CT scan slice; Abdomen; Slice index 272
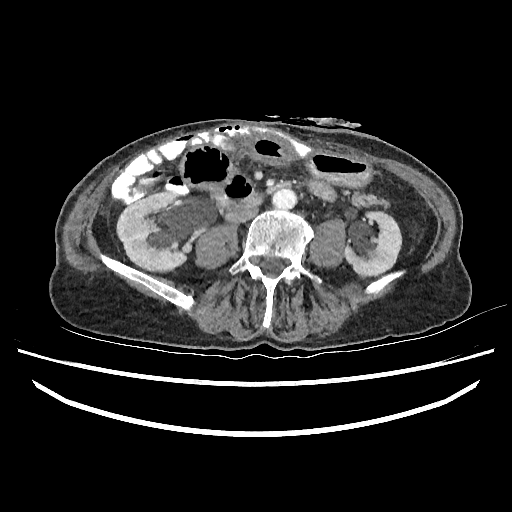 <segmentation>
  <kidney>l=183, t=243, r=190, b=251; l=117, t=195, r=185, b=270; l=345, t=212, r=401, b=275</kidney>
</segmentation>